Slice index 16 | MR | Hippocampus

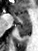

Anterior hippocampus: l=13, t=12, r=30, b=22.
Posterior hippocampus: l=17, t=23, r=30, b=37.